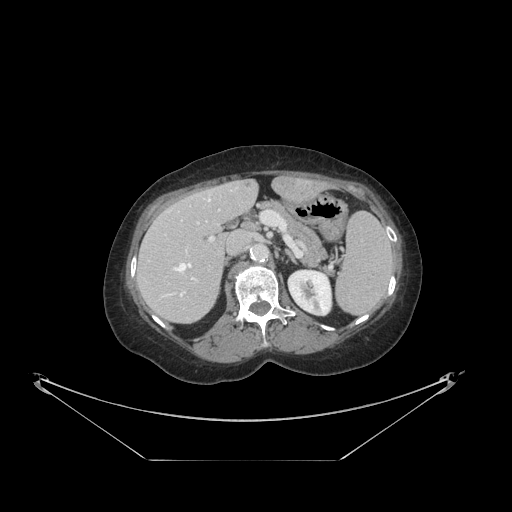

CT slice

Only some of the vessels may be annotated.
7 hepatic vessel regions are bounded by l=192, t=278, r=194, b=279; l=197, t=222, r=198, b=223; l=261, t=210, r=282, b=229; l=209, t=236, r=214, b=240; l=173, t=263, r=190, b=271; l=208, t=199, r=210, b=200; l=180, t=292, r=184, b=296.